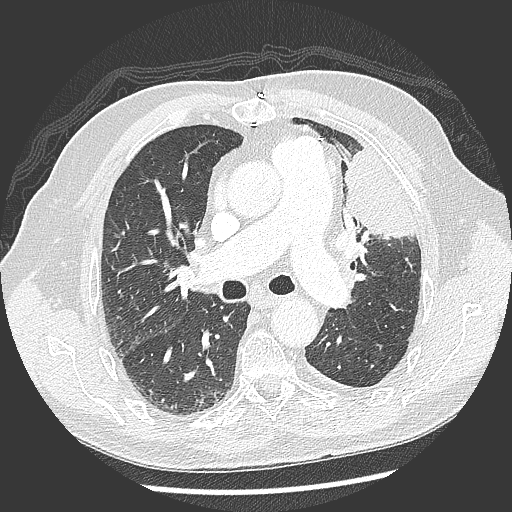
CT slice; Lung
Lung tumor — <box>344,147,415,241</box>.